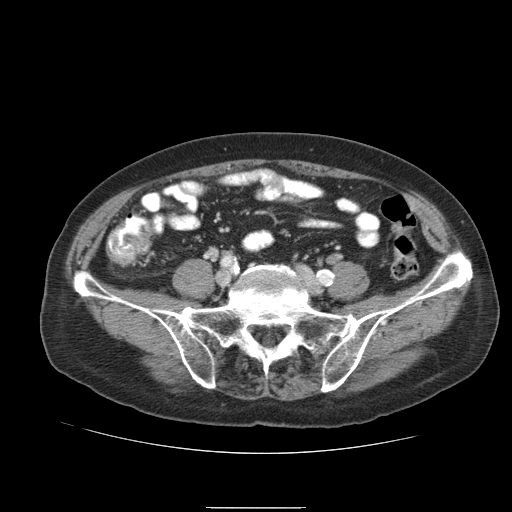 512x512, CT image
The colon tumor is bounded by box=[105, 219, 153, 263].